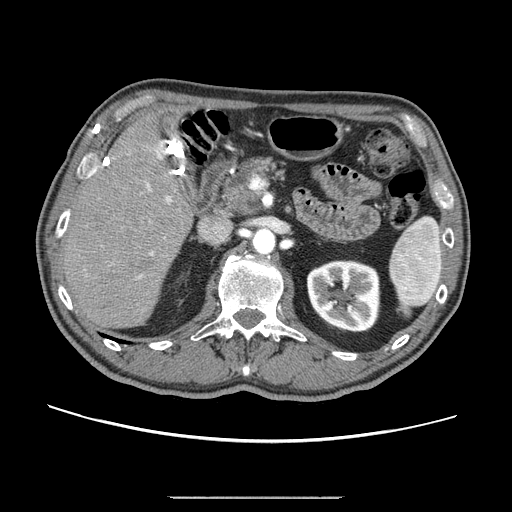
CT. 512x512. The pancreas appears at [225, 157, 283, 209]. The pancreatic tumor is located at [226, 187, 260, 213].